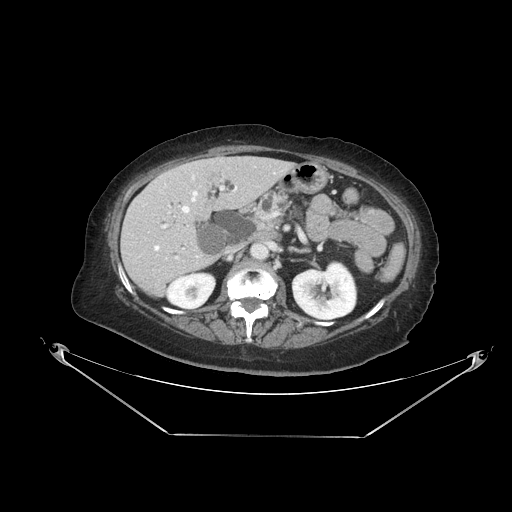
CT image
The pancreas is at region(258, 193, 293, 216).